FLAIR MRI.
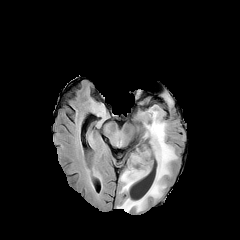
T1-weighted MR.
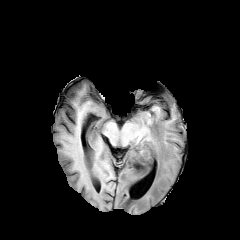
Post-contrast T1-weighted MR.
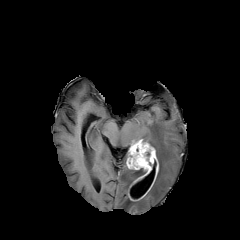
T2-weighted MR.
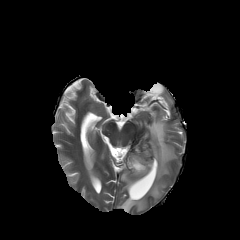
240x240. Head.
- enhancing tumor: x1=127, y1=155, x2=151, y2=173
- non-enhancing tumor core: x1=134, y1=168, x2=147, y2=177; x1=128, y1=140, x2=153, y2=162
- edema: x1=118, y1=107, x2=177, y2=212